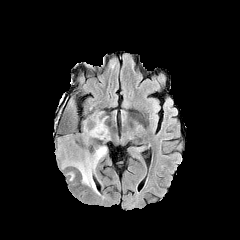
FLAIR MRI.
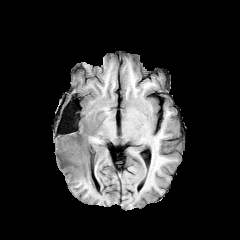
Same slice, T1-weighted MRI.
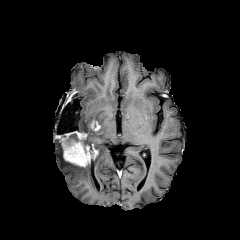
Post-contrast T1-weighted MR.
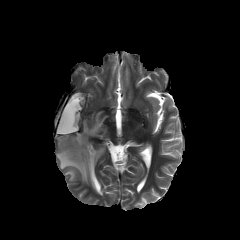
T2-weighted magnetic resonance.
Brain | Image size 240x240
Non-enhancing tumor core — bbox=[56, 124, 97, 155].
Edema — bbox=[58, 143, 106, 194]; bbox=[88, 111, 109, 141].
Enhancing tumor — bbox=[92, 122, 100, 130]; bbox=[64, 143, 97, 166].